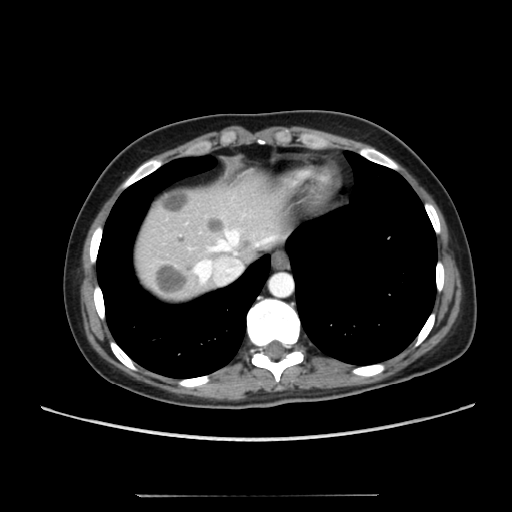
CT slice

Hepatic lesion: (158,190,190,211), (154,264,188,295), (207,218,222,232).
Liver: (133,165,296,303).